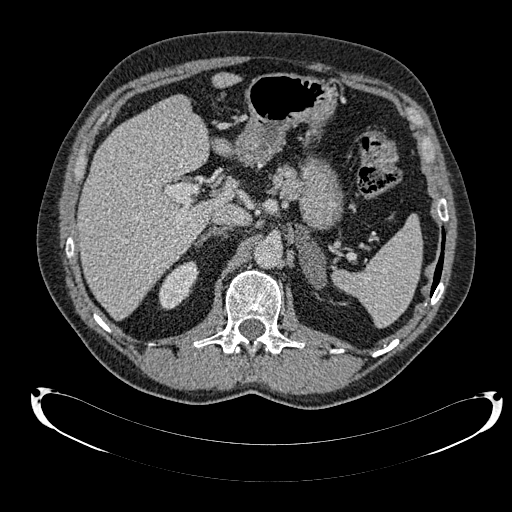

CT
• liver: 217,144,231,152; 213,73,241,87; 78,96,232,318
• kidney: 159,262,197,308